CT scan slice | Slice 218/410

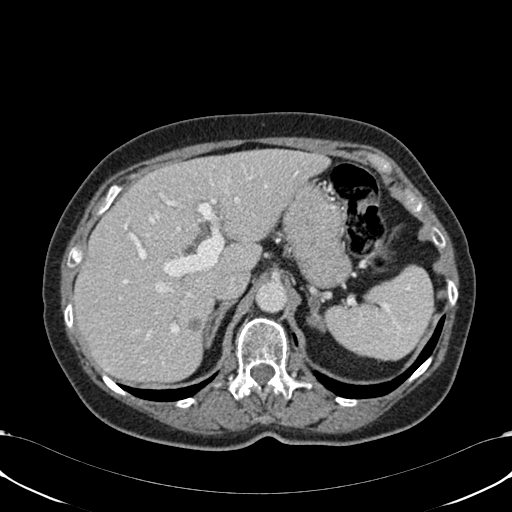 The liver is at {"x1": 75, "y1": 151, "x2": 329, "y2": 381}. The hepatic lesion appears at {"x1": 188, "y1": 317, "x2": 200, "y2": 331}.